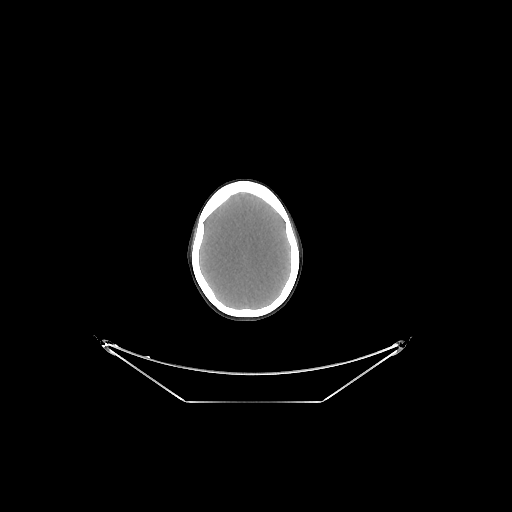 CT slice
<segmentation>
  <brain><bbox>199, 192, 290, 309</bbox></brain>
</segmentation>